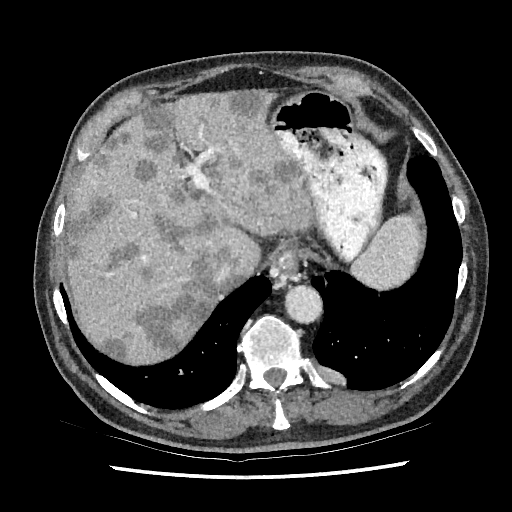

CT scan slice
2 liver regions are located at (left=212, top=262, right=228, bottom=284), (left=66, top=92, right=314, bottom=361). 14 focal liver lesion regions appear at (left=229, top=91, right=264, bottom=119), (left=106, top=242, right=137, bottom=269), (left=247, top=160, right=299, bottom=195), (left=154, top=210, right=230, bottom=254), (left=95, top=130, right=130, bottom=170), (left=134, top=159, right=157, bottom=181), (left=228, top=154, right=241, bottom=170), (left=100, top=337, right=127, bottom=359), (left=141, top=268, right=152, bottom=280), (left=142, top=106, right=175, bottom=152), (left=68, top=194, right=113, bottom=258), (left=278, top=226, right=289, bottom=234), (left=167, top=184, right=184, bottom=205), (left=137, top=247, right=237, bottom=352).